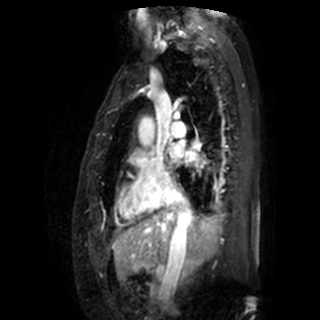 Magnetic resonance; 320x320
Left atrium — region(189, 152, 197, 161); region(169, 144, 180, 159).